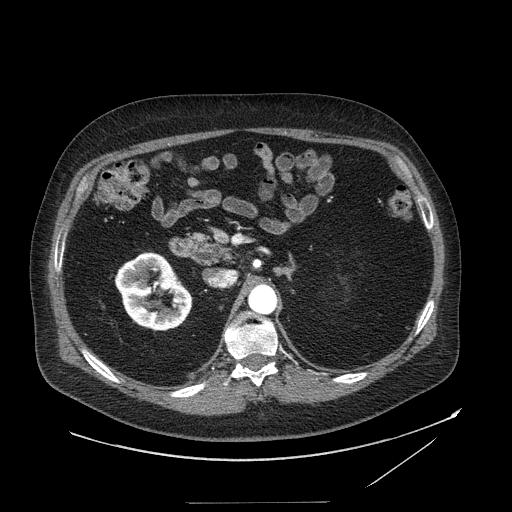

CT.

<segmentation>
  <pancreatic_tumor>bbox=[199, 253, 212, 259]</pancreatic_tumor>
  <pancreas>bbox=[189, 232, 230, 265]</pancreas>
</segmentation>